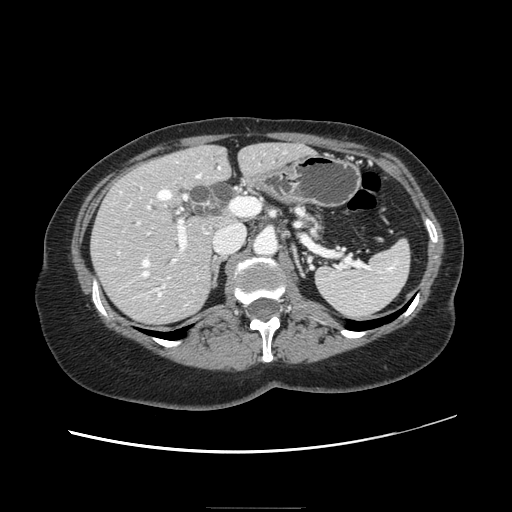 512x512, Abdomen, CT slice

The pancreas is located at <box>309,220,321,237</box>.